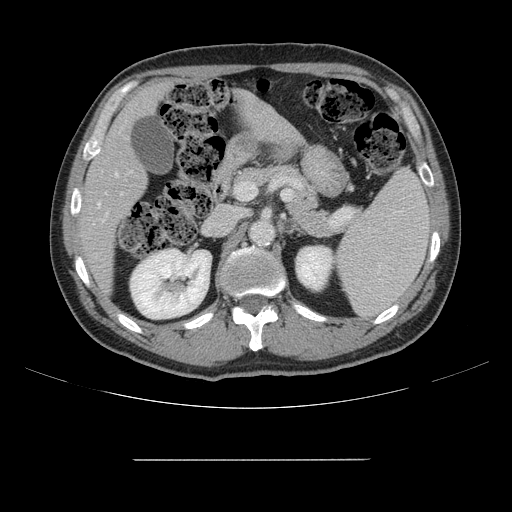 CT
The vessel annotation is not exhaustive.
hepatic vessel: (left=102, top=211, right=108, bottom=219), (left=121, top=192, right=122, bottom=195), (left=116, top=173, right=118, bottom=176), (left=98, top=204, right=100, bottom=206), (left=102, top=221, right=103, bottom=222)